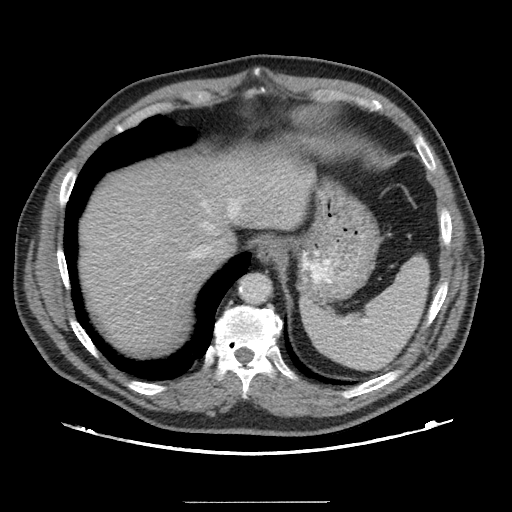 CT slice
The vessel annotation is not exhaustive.
hepatic vessel: 201 201 210 212, 188 246 210 258, 230 203 237 213, 200 222 214 229